Image width 240 mm | Slice index 73 | 240x240 px
FLAIR MR.
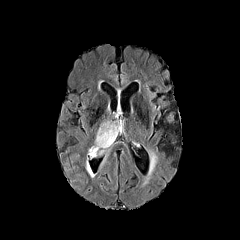
T1-weighted magnetic resonance.
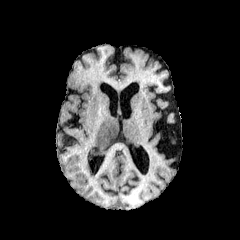
Post-contrast T1-weighted MRI.
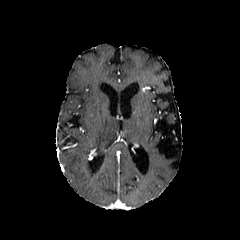
T2-weighted magnetic resonance.
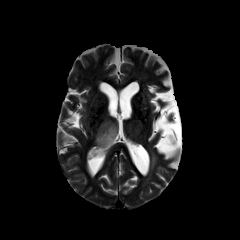
2 edema regions appear at x1=87 y1=122 x2=119 y2=154, x1=85 y1=159 x2=95 y2=177.